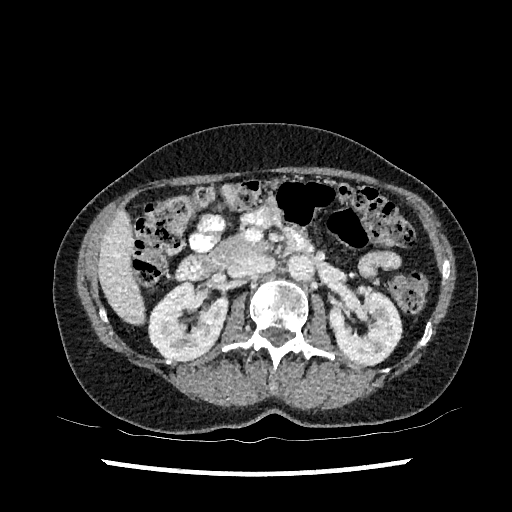
Abdomen. CT scan slice. 512x512.

The liver is at (x1=99, y1=211, x2=144, y2=324). 2 kidney regions are located at (x1=149, y1=283, x2=227, y2=360), (x1=330, y1=293, x2=401, y2=364).